240x240
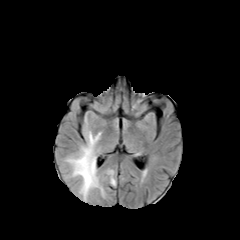
FLAIR MR.
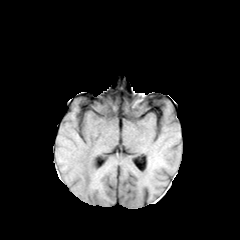
Same slice, T1-weighted magnetic resonance.
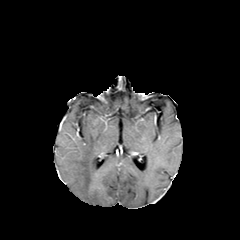
Post-contrast T1-weighted MR.
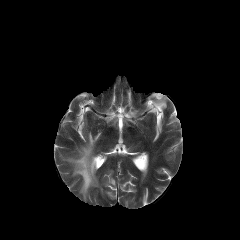
T2-weighted MR image of the same slice.
Edema — [105, 169, 116, 186], [64, 131, 104, 200].